T2-weighted magnetic resonance.
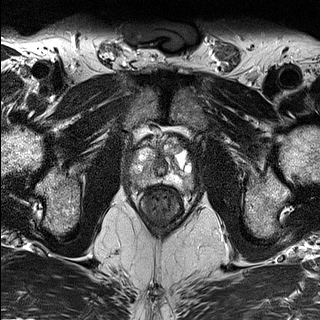
ADC MRI.
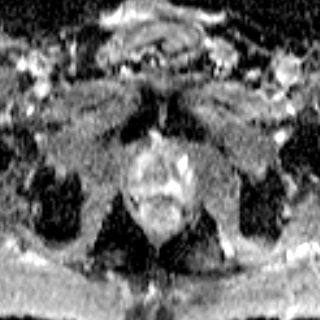
Pelvis
Prostate peripheral zone — 130:145:194:192.
Prostate transition zone — 147:142:194:177.